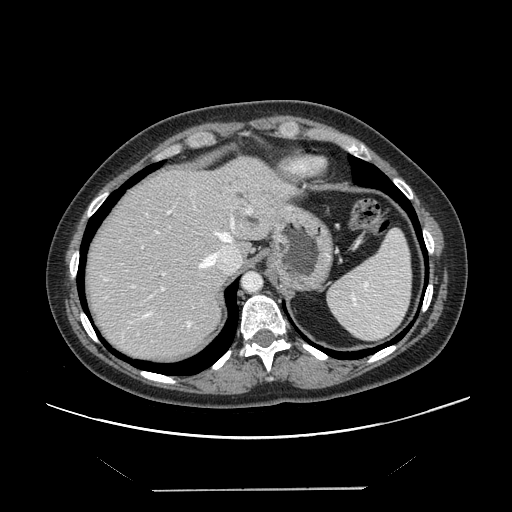

CT slice
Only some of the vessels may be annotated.
• hepatic vessel: {"x1": 154, "y1": 229, "x2": 159, "y2": 233}, {"x1": 103, "y1": 278, "x2": 107, "y2": 280}, {"x1": 139, "y1": 312, "x2": 153, "y2": 318}, {"x1": 162, "y1": 273, "x2": 165, "y2": 274}, {"x1": 198, "y1": 215, "x2": 243, "y2": 273}, {"x1": 245, "y1": 204, "x2": 252, "y2": 214}, {"x1": 187, "y1": 321, "x2": 189, "y2": 327}, {"x1": 168, "y1": 210, "x2": 170, "y2": 213}, {"x1": 141, "y1": 246, "x2": 142, "y2": 247}, {"x1": 160, "y1": 287, "x2": 164, "y2": 290}